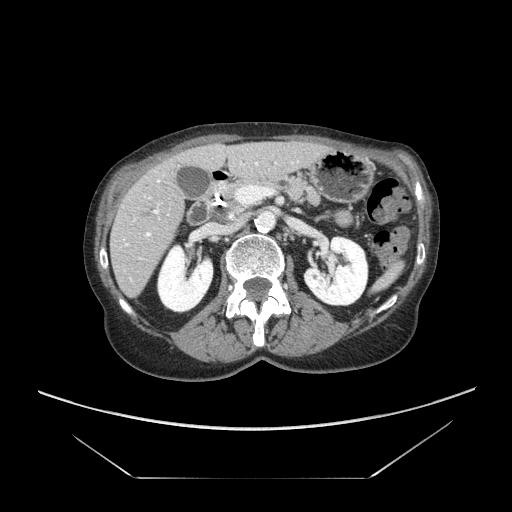

Computed tomography, 512x512
The pancreas lies within [x1=210, y1=171, x2=324, y2=222].